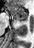
MR. Hippocampus.
Annotated regions:
- anterior hippocampus: bbox=[8, 7, 27, 20]
- posterior hippocampus: bbox=[19, 21, 26, 22]